FLAIR MRI.
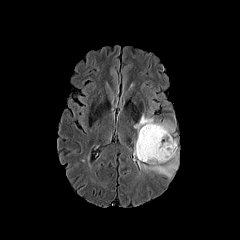
T1-weighted MR.
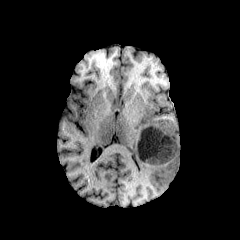
Post-contrast T1-weighted MR.
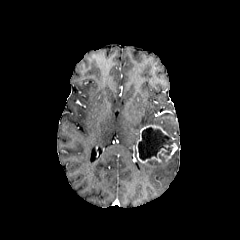
T2-weighted MR image.
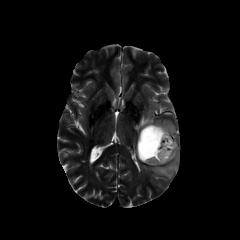
edema:
  - (left=133, top=108, right=174, bottom=140)
  - (left=138, top=151, right=178, bottom=177)
enhancing_tumor:
  - (left=164, top=142, right=176, bottom=155)
  - (left=136, top=124, right=170, bottom=163)
non-enhancing_tumor_core:
  - (left=138, top=127, right=174, bottom=161)